Field of view 240 mm wide, 1.00 mm slice spacing | 240x240 | Head | Slice 42 of 155
FLAIR MRI.
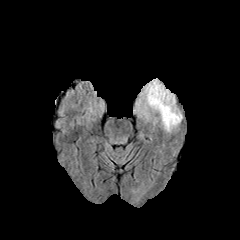
T1-weighted MR image.
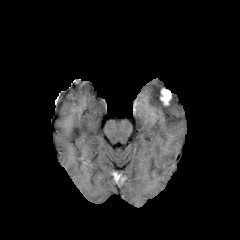
Post-contrast T1-weighted MR image.
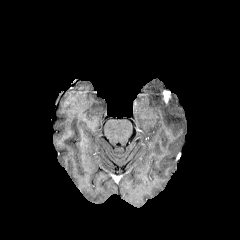
T2-weighted MRI.
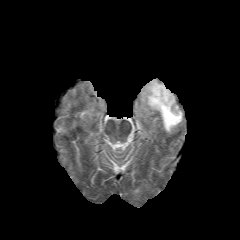
The enhancing tumor appears at region(161, 90, 171, 104). The edema is located at region(134, 78, 182, 132).